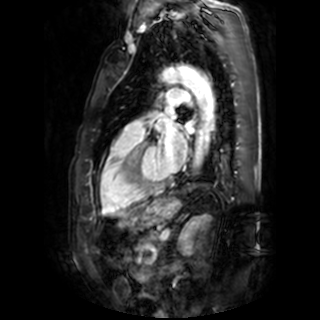 Heart; Magnetic resonance
Left atrium: bounding box l=185, t=122, r=191, b=131; l=158, t=126, r=187, b=173.